Slice 431/908 | Abdomen | 512x512 px | CT

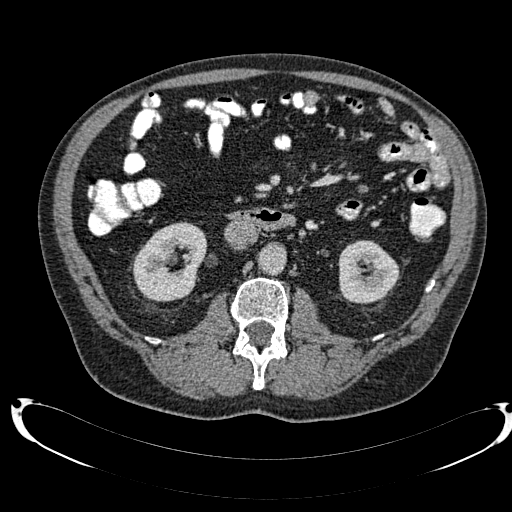

Kidney = (339,240,398,303), (133,222,206,301).